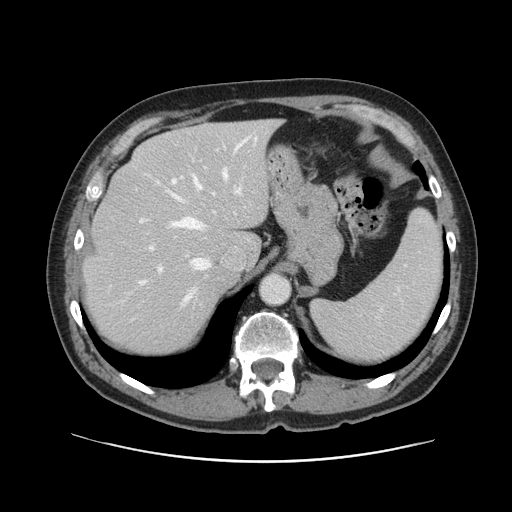

CT slice; Liver
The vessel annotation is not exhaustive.
Most prominent 15 of 16 hepatic vessel regions: left=193, top=176, right=201, bottom=189; left=234, top=188, right=240, bottom=193; left=191, top=258, right=209, bottom=269; left=140, top=219, right=147, bottom=222; left=158, top=267, right=161, bottom=272; left=184, top=292, right=192, bottom=302; left=171, top=193, right=181, bottom=200; left=172, top=217, right=201, bottom=228; left=255, top=138, right=256, bottom=140; left=139, top=280, right=145, bottom=285; left=223, top=169, right=227, bottom=177; left=236, top=137, right=249, bottom=148; left=172, top=180, right=176, bottom=183; left=150, top=246, right=152, bottom=249; left=157, top=181, right=158, bottom=183.